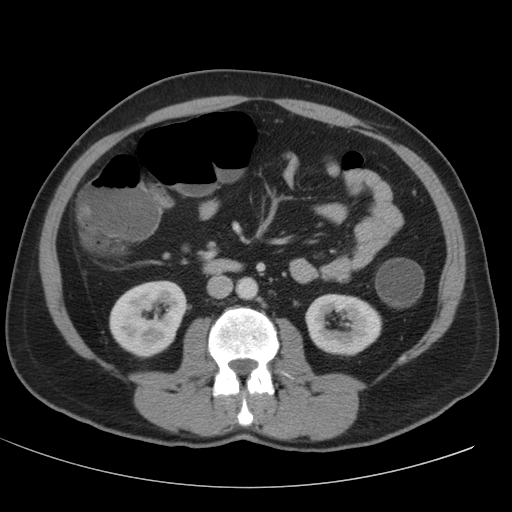

512x512, CT image, Abdomen

2 kidney regions appear at bbox=[110, 281, 186, 356]; bbox=[306, 294, 381, 354].